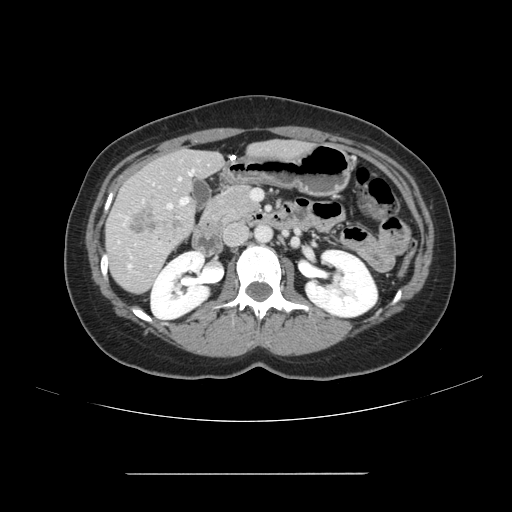
CT scan slice. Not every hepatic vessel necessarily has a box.
The liver tumor is at <bbox>130, 204, 179, 236</bbox>. 5 hepatic vessel regions are located at <bbox>180, 198, 187, 204</bbox>, <bbox>178, 178, 180, 180</bbox>, <bbox>128, 265, 131, 267</bbox>, <bbox>168, 204, 171, 208</bbox>, <bbox>189, 170, 193, 175</bbox>.